Slice 109 of 155
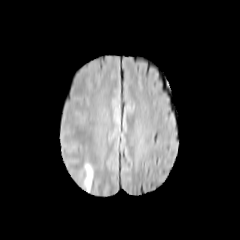
FLAIR MR image.
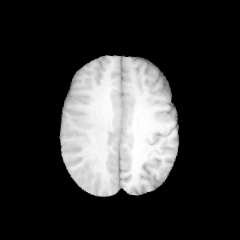
T1-weighted MR image.
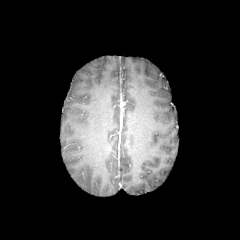
Post-contrast T1-weighted MRI.
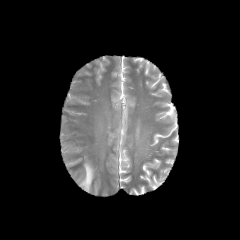
Same slice, T2-weighted MR image.
Segmented structures:
• edema: {"x1": 80, "y1": 163, "x2": 93, "y2": 190}